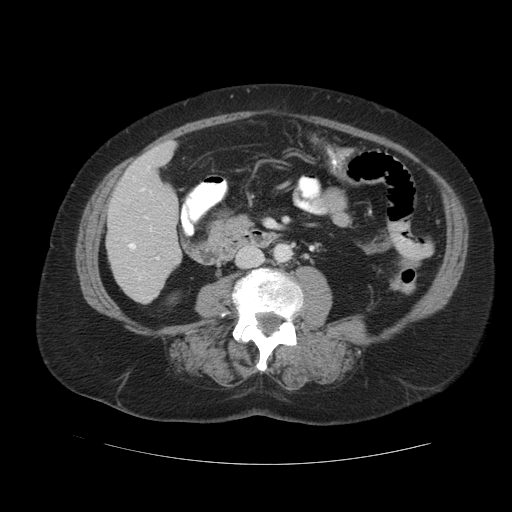
CT slice
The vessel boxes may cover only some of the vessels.
2 hepatic vessel regions are bounded by bbox(130, 244, 135, 248); bbox(142, 188, 144, 190).